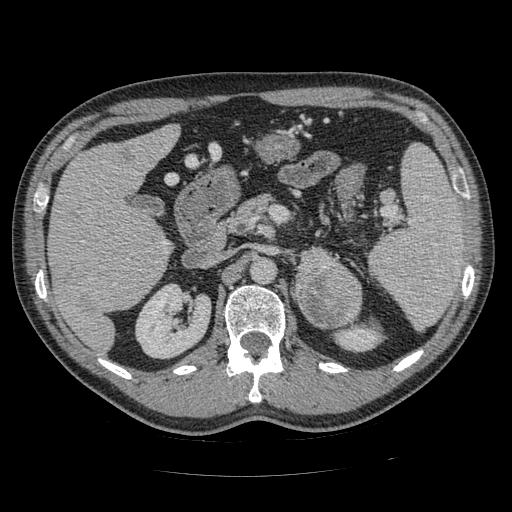 CT scan slice
<segmentation>
  <pancreas>234,196,270,229</pancreas>
  <pancreatic_tumor>298,249,361,328</pancreatic_tumor>
</segmentation>